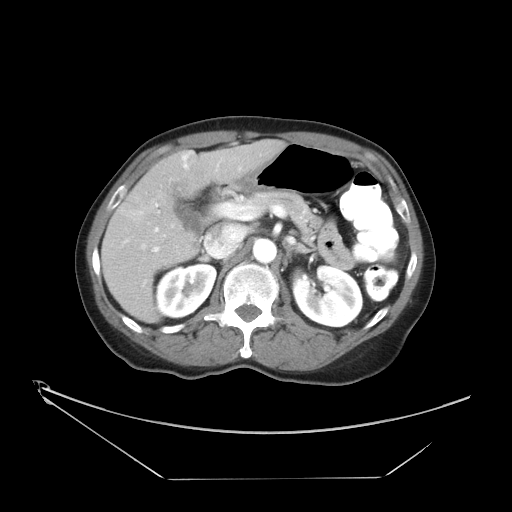

CT
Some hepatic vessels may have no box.
11 hepatic vessel regions are bounded by bbox(204, 230, 242, 254); bbox(238, 167, 241, 170); bbox(152, 247, 158, 251); bbox(155, 228, 157, 231); bbox(218, 203, 243, 219); bbox(125, 240, 127, 241); bbox(155, 204, 157, 205); bbox(142, 244, 145, 248); bbox(171, 225, 173, 227); bbox(182, 156, 187, 168); bbox(144, 280, 146, 283).